Brain | Slice 112/155
FLAIR MR image.
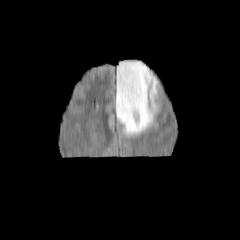
T1-weighted magnetic resonance.
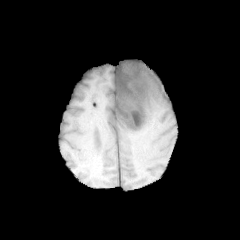
Post-contrast T1-weighted magnetic resonance.
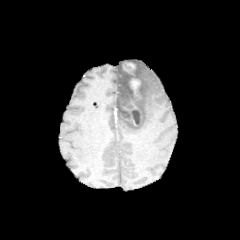
T2-weighted magnetic resonance.
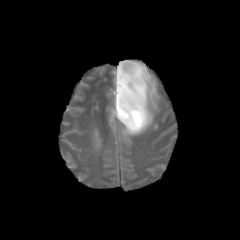
non-enhancing tumor core: box(117, 69, 143, 128); box(121, 61, 135, 69) | edema: box(115, 63, 128, 101); box(115, 60, 157, 136) | enhancing tumor: box(123, 63, 135, 72); box(130, 79, 140, 95)